Brain, 240x240 px
FLAIR MR.
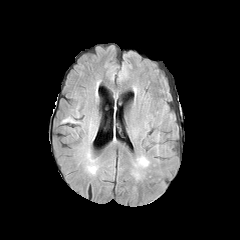
T1-weighted MRI.
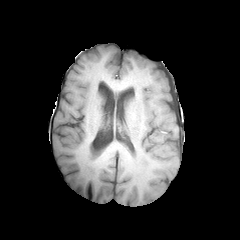
Post-contrast T1-weighted MR.
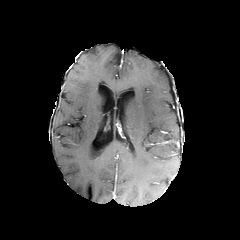
T2-weighted MR image.
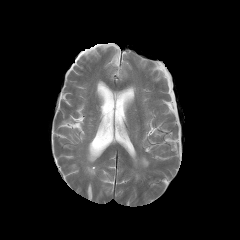
edema:
  - (133, 156, 149, 168)